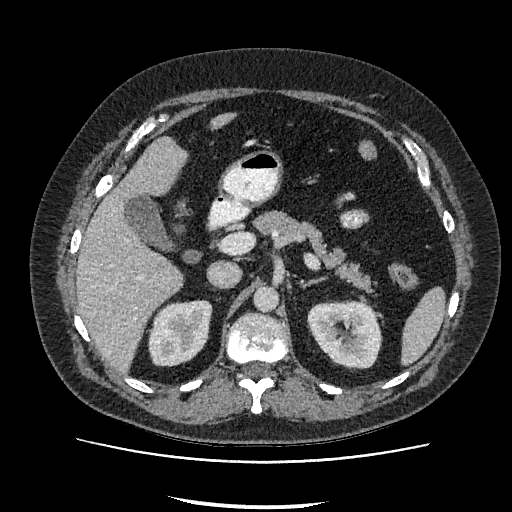
CT image, 512x512 px, Abdomen
Kidney = bbox=[150, 301, 210, 364]; bbox=[308, 303, 380, 367].
Liver = bbox=[77, 137, 186, 373]; bbox=[212, 113, 233, 128].